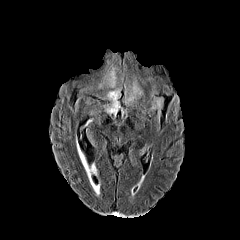
FLAIR MRI.
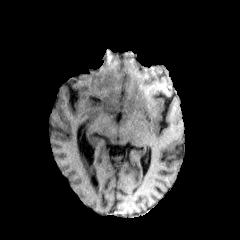
Same slice, T1-weighted MR.
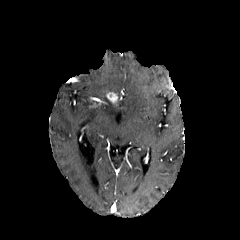
Same slice, post-contrast T1-weighted MR.
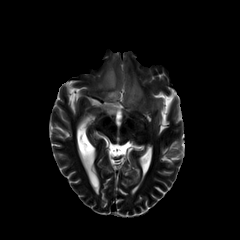
T2-weighted MR of the same slice.
240x240
The enhancing tumor is located at 106 92 117 104. 5 edema regions appear at 103 100 120 116, 148 90 163 120, 123 77 144 106, 107 88 121 98, 98 66 117 89.